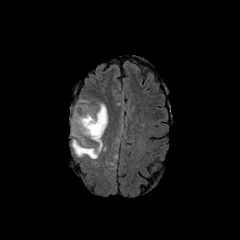
FLAIR MR.
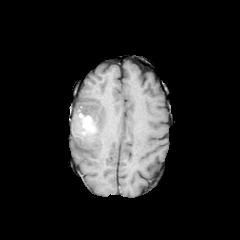
T1-weighted magnetic resonance of the same slice.
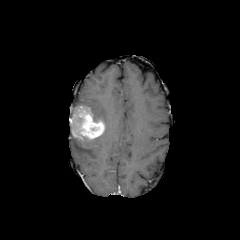
Post-contrast T1-weighted MR image of the same slice.
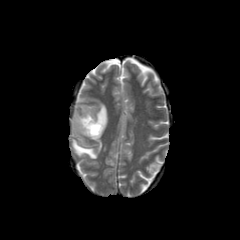
T2-weighted magnetic resonance.
Image size 240x240.
Enhancing tumor = l=69, t=105, r=105, b=142.
Edema = l=72, t=136, r=102, b=159; l=91, t=103, r=108, b=130.